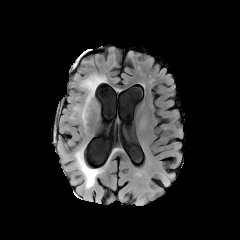
FLAIR MRI.
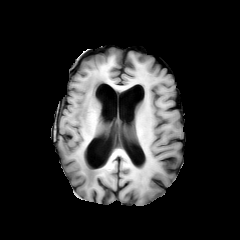
T1-weighted MR of the same slice.
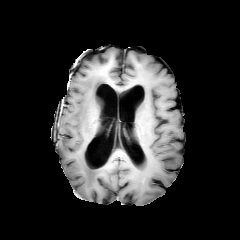
Same slice, post-contrast T1-weighted MR image.
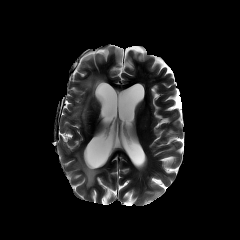
T2-weighted MRI.
Head
Edema: bounding box x1=68, y1=147, x2=101, y2=189; x1=81, y1=75, x2=104, y2=103.